Slice 118 of 155 | Brain
FLAIR MRI.
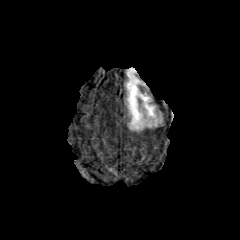
T1-weighted magnetic resonance.
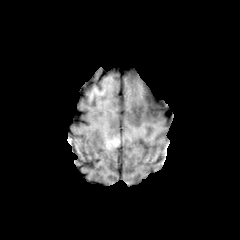
Post-contrast T1-weighted MR image.
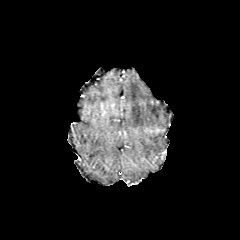
T2-weighted MRI.
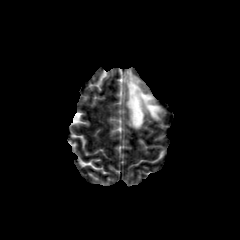
Edema = <bbox>125, 68, 161, 130</bbox>.